MR.

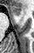

anterior hippocampus: (11,6,20,15)